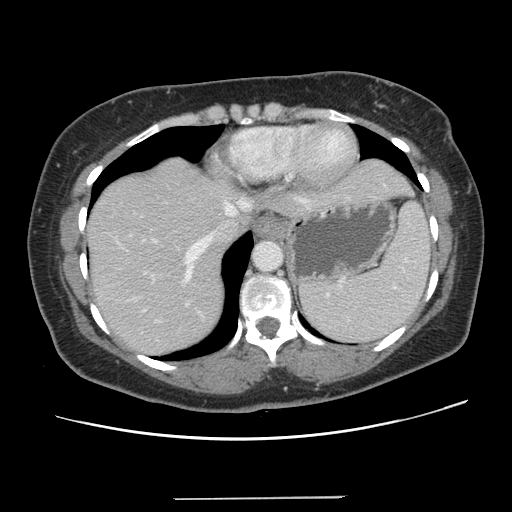
512x512 px; Computed tomography; Abdomen
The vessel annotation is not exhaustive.
6 hepatic vessel regions appear at 240, 201, 248, 208; 225, 203, 235, 215; 144, 272, 146, 273; 153, 239, 157, 241; 185, 303, 188, 305; 184, 236, 212, 281.